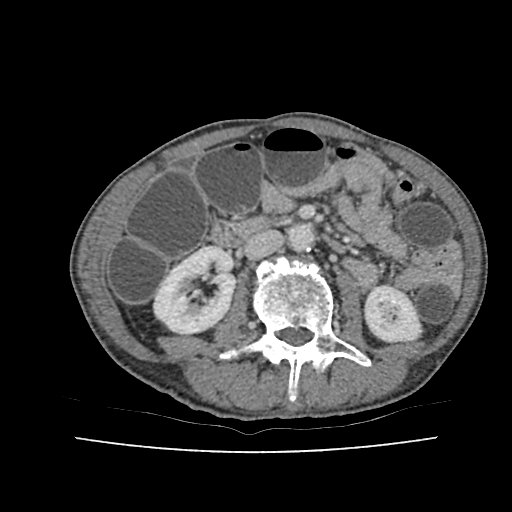 CT image. kidney:
  - <bbox>365, 286, 419, 341</bbox>
  - <bbox>154, 247, 234, 333</bbox>